MR; Hippocampus

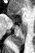

The anterior hippocampus is at left=11, top=17, right=14, bottom=21. The posterior hippocampus lies within left=11, top=31, right=24, bottom=46.